CT image, Abdomen 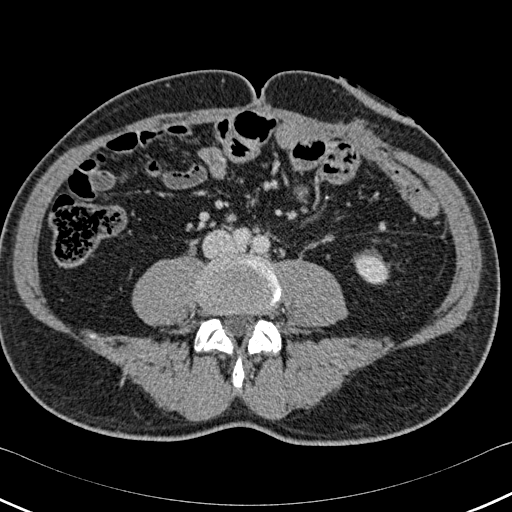

- bone: (248, 320, 280, 353), (194, 319, 232, 353), (199, 257, 281, 312), (233, 357, 244, 388)
- kidney: (356, 256, 386, 282)